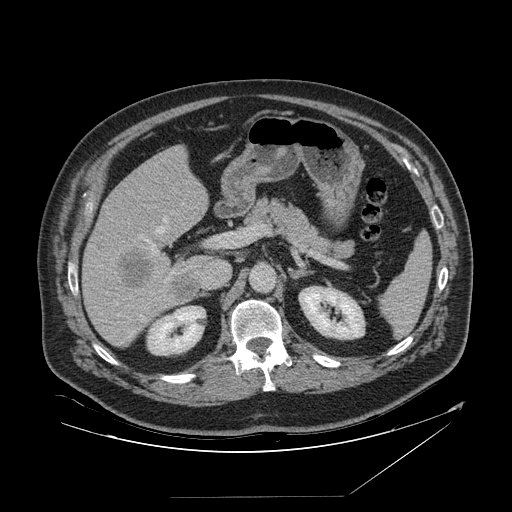 512x512, CT image

{"spleen": ["left=380, top=236, right=431, bottom=338"]}